240x240 px; Head
FLAIR magnetic resonance.
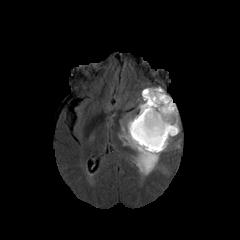
T1-weighted MR.
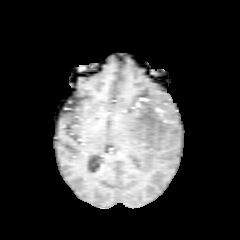
Post-contrast T1-weighted MR.
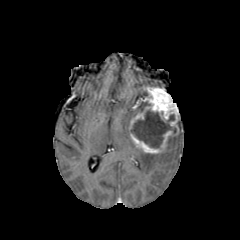
T2-weighted MR.
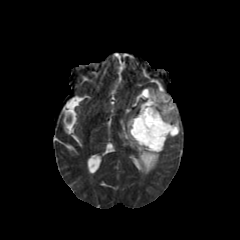
enhancing tumor: (129,87,179,154) | non-enhancing tumor core: (131,110,176,148) | edema: (122,116,176,174)